Slice 94 of 155, Brain, Field of view 240x240 mm
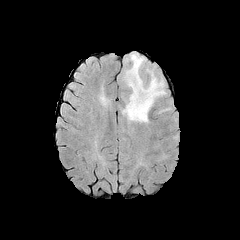
FLAIR MR.
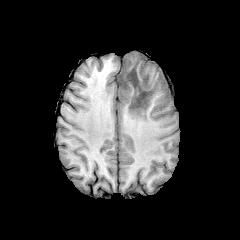
T1-weighted MRI.
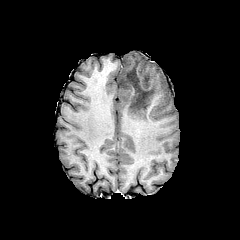
Post-contrast T1-weighted MR.
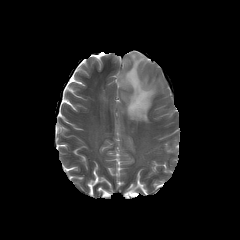
T2-weighted MR.
<segmentation>
  <non-enhancing_tumor_core>x1=127 y1=70 x2=149 y2=107</non-enhancing_tumor_core>
  <edema>x1=120 y1=52 x2=163 y2=122</edema>
</segmentation>